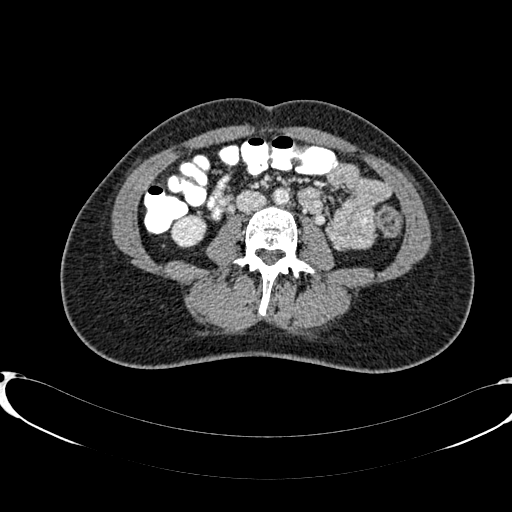

CT image.
Kidney: <bbox>173, 218, 201, 244</bbox>.